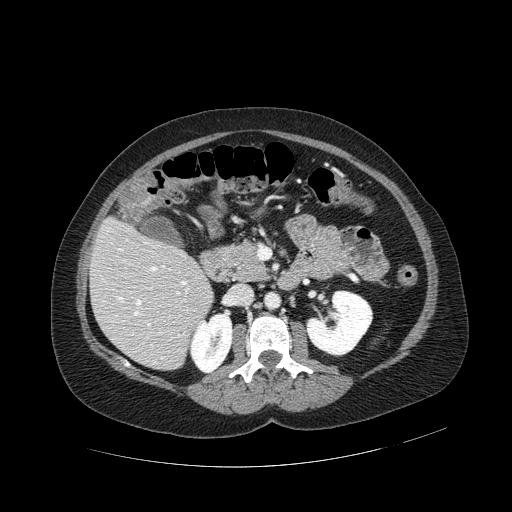

Image size 512x512. CT image. Findings:
- pancreas: <bbox>227, 244, 268, 282</bbox>